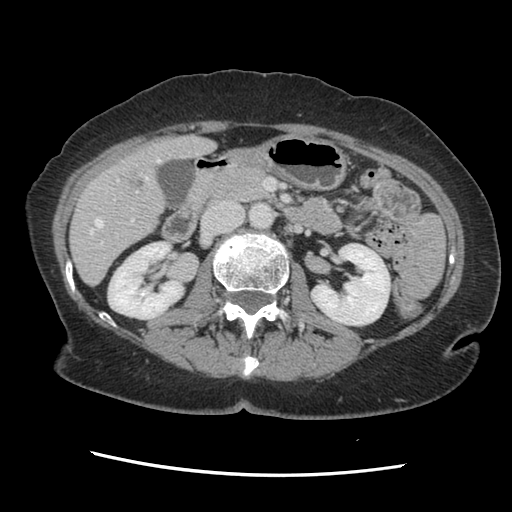
CT slice | Abdomen

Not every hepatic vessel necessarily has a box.
hepatic vessel: (x1=101, y1=242, x2=102, y2=243), (x1=157, y1=159, x2=160, y2=161), (x1=95, y1=218, x2=102, y2=227), (x1=131, y1=219, x2=133, y2=223), (x1=145, y1=175, x2=148, y2=180), (x1=90, y1=229, x2=93, y2=234) | liver tumor: (x1=125, y1=170, x2=144, y2=190)